FLAIR MR image.
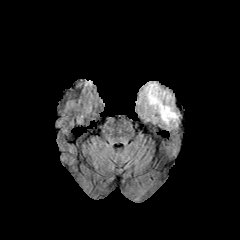
T1-weighted MR image.
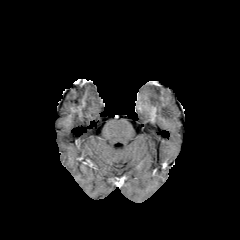
Post-contrast T1-weighted MR.
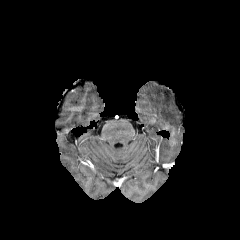
T2-weighted MR.
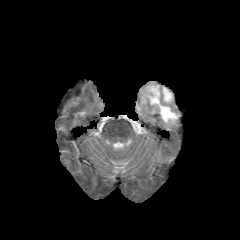
Edema at (135, 82, 180, 126).